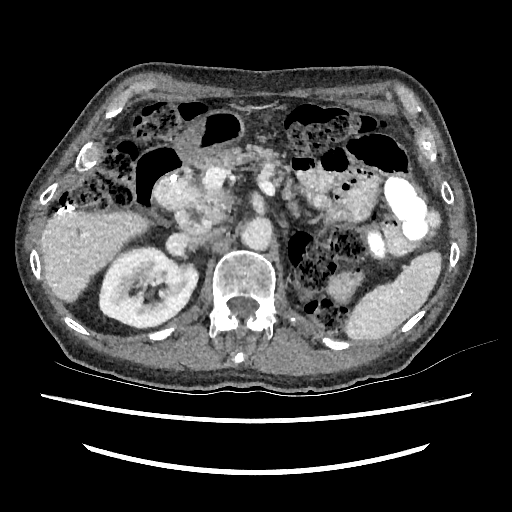

Computed tomography.

<segmentation>
  <kidney>rect(100, 248, 197, 327)</kidney>
  <liver>rect(41, 211, 146, 301)</liver>
</segmentation>